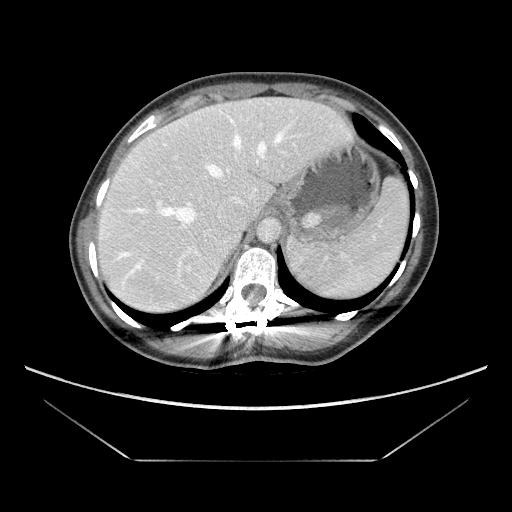 CT image

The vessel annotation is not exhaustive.
7 hepatic vessel regions are bounded by box(157, 202, 197, 227); box(206, 163, 222, 178); box(256, 141, 266, 161); box(230, 196, 242, 203); box(233, 137, 240, 149); box(192, 246, 194, 249); box(273, 132, 283, 144).